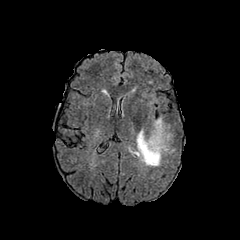
FLAIR magnetic resonance.
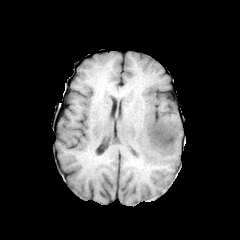
Same slice, T1-weighted MR.
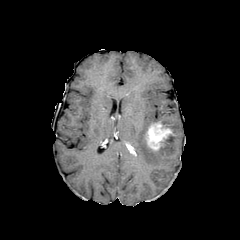
Post-contrast T1-weighted magnetic resonance.
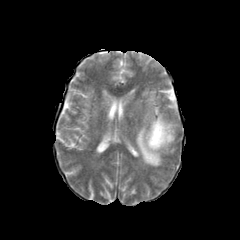
T2-weighted MRI.
Head
- enhancing tumor: region(145, 118, 173, 151)
- edema: region(134, 125, 173, 166)